Slice 79 of 155. Head.
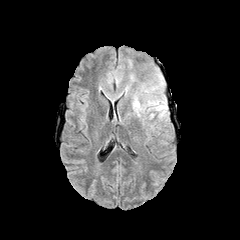
FLAIR magnetic resonance.
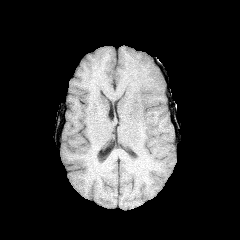
T1-weighted MR image.
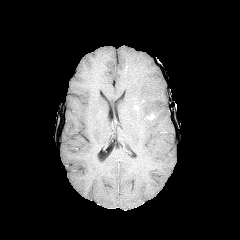
Same slice, post-contrast T1-weighted MR.
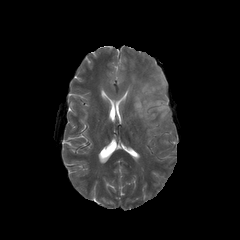
T2-weighted MRI.
Edema: 133 70 167 121, 134 108 147 121.
Non-enhancing tumor core: 134 100 154 119.